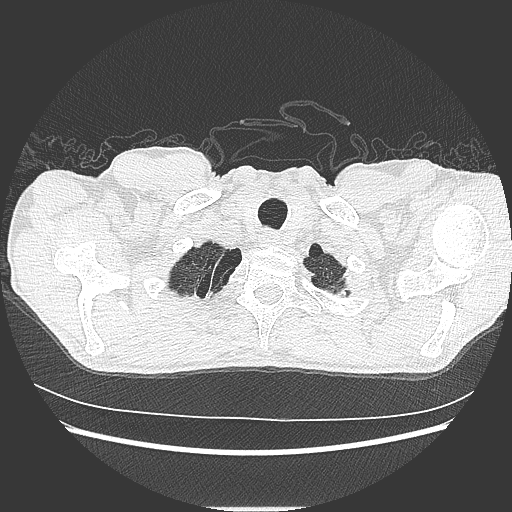
Lung, 512x512, CT image
* lung tumor: x1=180, y1=285, x2=215, y2=300